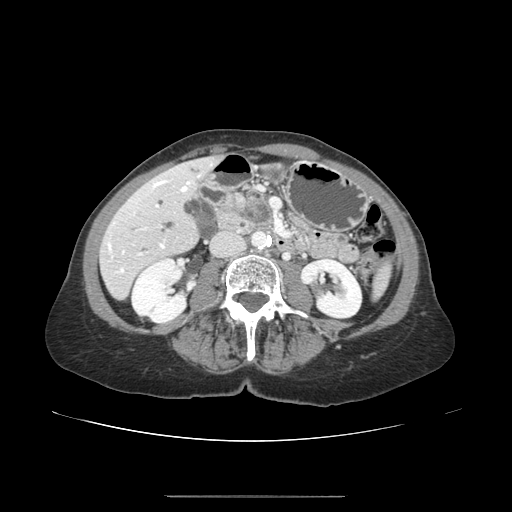
CT slice
Pancreatic tumor: bounding box box=[240, 199, 269, 222].
Pancreas: bounding box box=[247, 198, 274, 227].